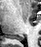
MR

• posterior hippocampus: [15, 36, 24, 40]